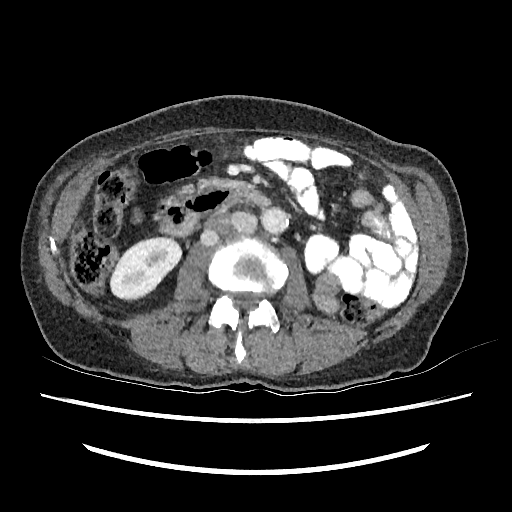
Abdomen | CT slice
The kidney is located at 111,238,181,298.